CT slice. 512x512 px. 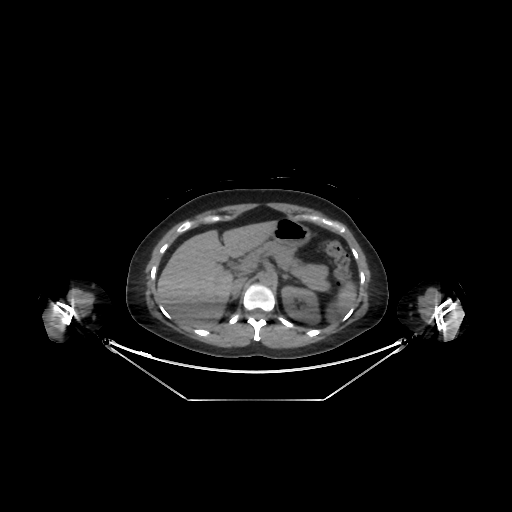

<segmentation>
  <liver>(left=154, top=222, right=276, bottom=332)</liver>
  <kidney>(left=281, top=285, right=319, bottom=324)</kidney>
</segmentation>